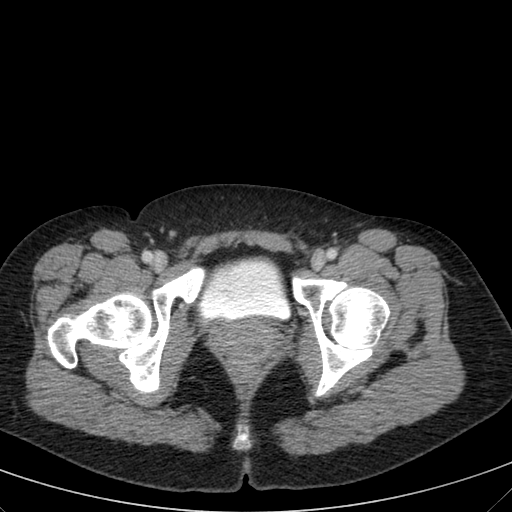 CT slice. urinary bladder: [199,262,289,320]